Slice 551 of 624; CT; 512x512

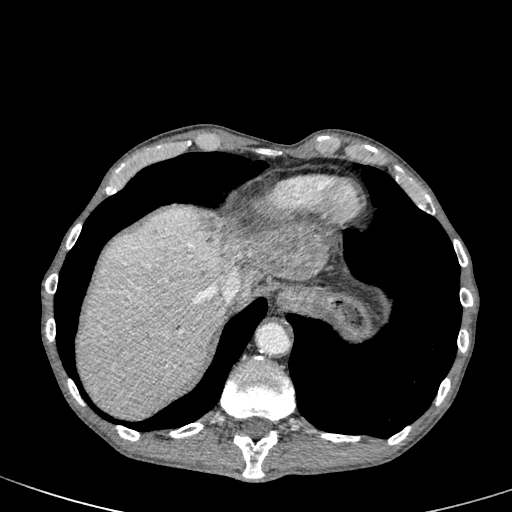
The hepatic lesion lies within <box>194,210,329,280</box>. The liver is at <box>78,207,258,419</box>.